FLAIR MR image.
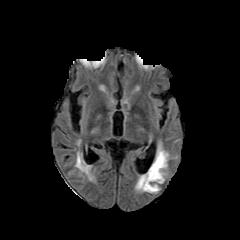
T1-weighted MRI.
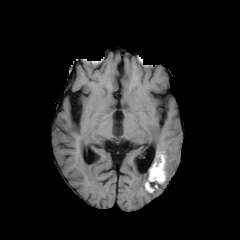
Post-contrast T1-weighted MRI.
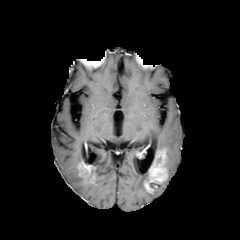
T2-weighted MRI.
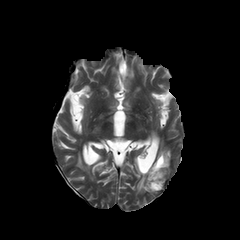
Brain; 240x240 px
Findings:
• edema: 157:148:169:181, 134:172:147:191, 75:155:85:167, 79:168:91:176
• enhancing tumor: 150:154:164:181
• non-enhancing tumor core: 154:150:165:181, 144:162:153:185, 148:182:159:190